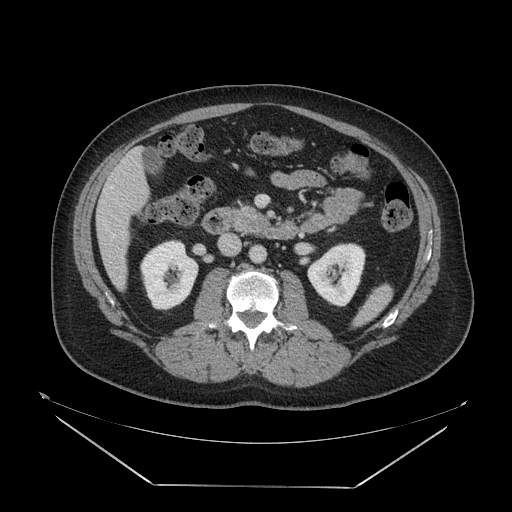

Computed tomography, Abdomen
Findings:
• pancreas: bbox=[233, 207, 265, 231]
• pancreatic tumor: bbox=[247, 218, 268, 234]